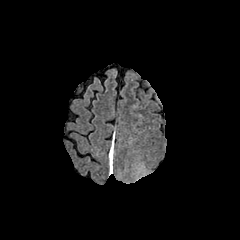
FLAIR MR.
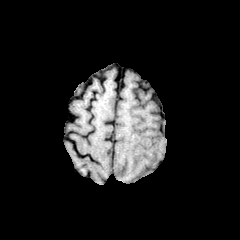
T1-weighted MR.
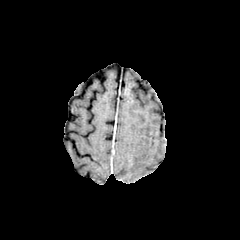
Post-contrast T1-weighted MR.
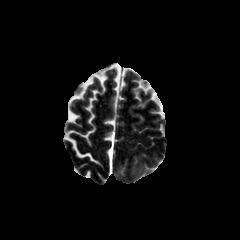
T2-weighted MRI.
Head
Segmented structures:
• edema: [x1=108, y1=144, x2=113, y2=173]